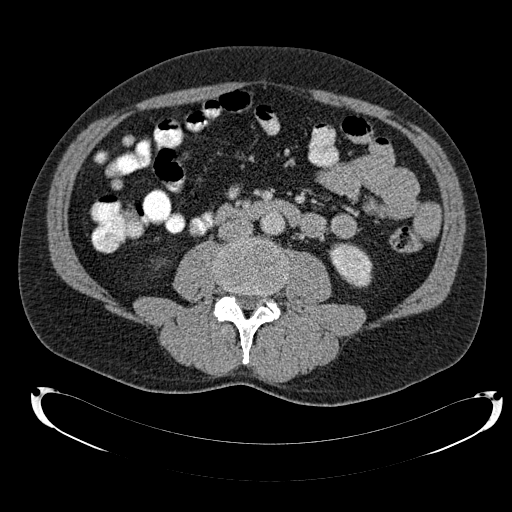 512x512; Computed tomography

kidney:
  - [331, 244, 371, 285]